Head. 240x240 px.
FLAIR MR.
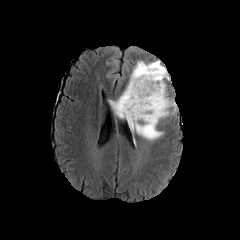
T1-weighted magnetic resonance.
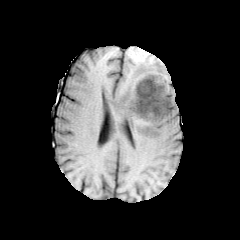
Post-contrast T1-weighted MR image.
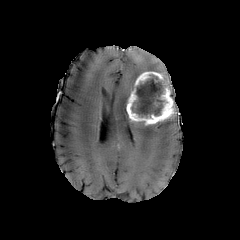
T2-weighted MR image.
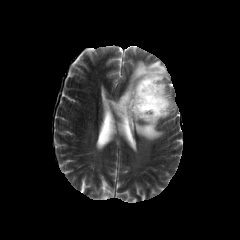
Segmented structures:
• non-enhancing tumor core: 131,74,163,115
• enhancing tumor: 126,83,175,125; 135,70,163,86
• edema: 107,59,170,141